Slice 49/155; Head
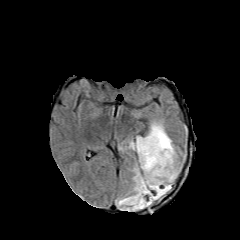
FLAIR MR.
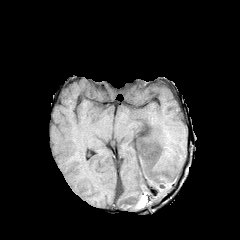
T1-weighted MRI.
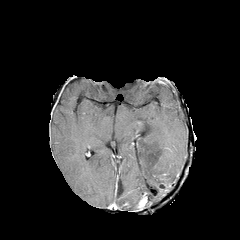
Post-contrast T1-weighted MR of the same slice.
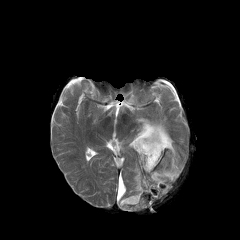
T2-weighted MR.
The edema lies within left=116, top=121, right=179, bottom=211. The non-enhancing tumor core appears at left=160, top=183, right=170, bottom=194.